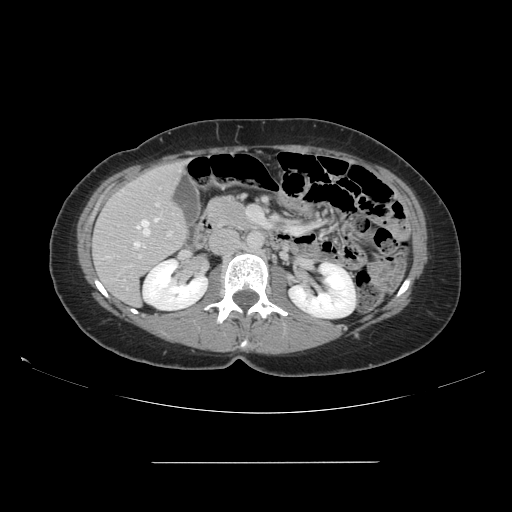
CT scan slice | Abdomen
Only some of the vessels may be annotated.
8 hepatic vessel regions are located at (139, 255, 140, 257), (105, 256, 108, 258), (136, 220, 149, 235), (167, 231, 172, 235), (112, 255, 114, 256), (134, 242, 144, 247), (154, 218, 159, 221), (156, 203, 159, 205).